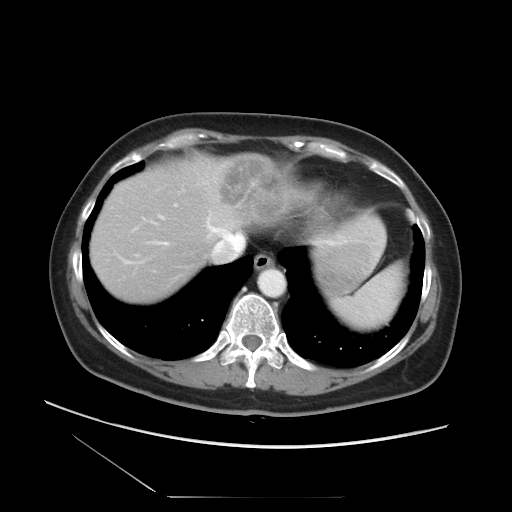 CT.
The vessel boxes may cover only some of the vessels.
2 hepatic vessel regions appear at region(207, 215, 243, 260); region(156, 242, 167, 244). The liver tumor lies within region(216, 153, 288, 227).